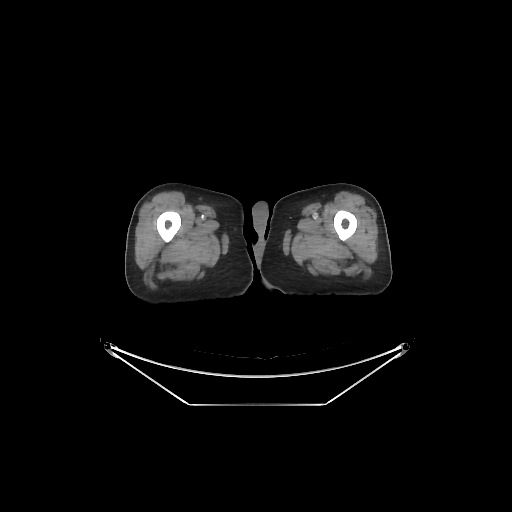
Computed tomography
Bone at 334,210,356,240; 156,210,180,241.